Brain; Slice index 72
FLAIR MR.
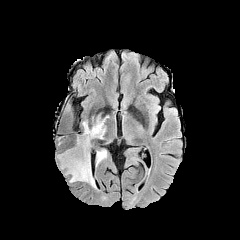
T1-weighted MRI.
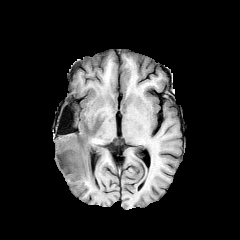
Post-contrast T1-weighted MRI.
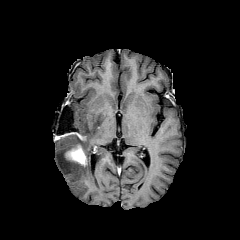
T2-weighted magnetic resonance.
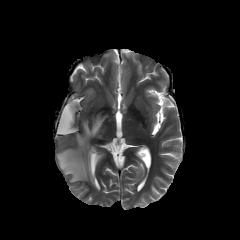
2 edema regions are located at {"x1": 58, "y1": 134, "x2": 73, "y2": 147}, {"x1": 57, "y1": 115, "x2": 108, "y2": 189}. The non-enhancing tumor core is at {"x1": 56, "y1": 132, "x2": 91, "y2": 165}. The enhancing tumor is located at {"x1": 66, "y1": 145, "x2": 86, "y2": 165}.